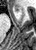

36x50 px; Hippocampus; MRI
<segmentation>
  <anterior_hippocampus>l=12, t=6, r=20, b=13</anterior_hippocampus>
</segmentation>